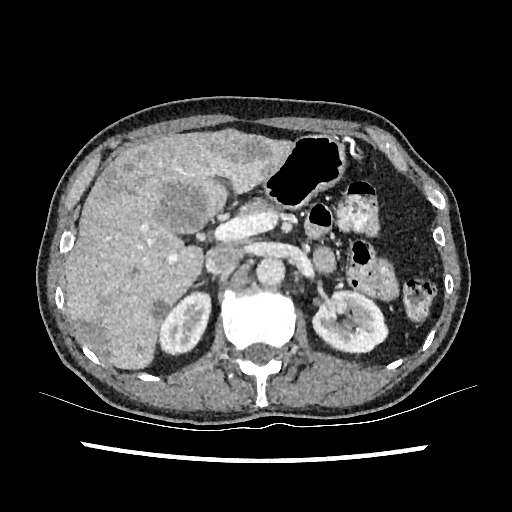
CT slice

The liver is bounded by <box>66,130,295,368</box>. 10 liver lesion regions are bounded by <box>261,163,274,176</box>, <box>134,176,145,186</box>, <box>156,184,206,229</box>, <box>136,343,147,354</box>, <box>129,267,139,278</box>, <box>203,135,272,165</box>, <box>150,299,170,320</box>, <box>99,165,126,201</box>, <box>123,161,134,171</box>, <box>74,320,109,356</box>. 2 kidney regions are located at <box>313,291,387,352</box>, <box>160,293,210,353</box>.